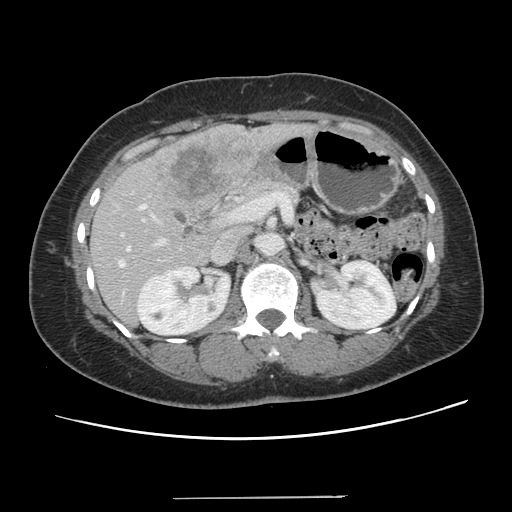
Liver. CT slice. Image size 512x512.
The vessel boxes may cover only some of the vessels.
<segmentation>
  <liver_tumor>x1=152, y1=136, x2=248, y2=202</liver_tumor>
  <hepatic_vessel>x1=119, y1=260, x2=124, y2=266; x1=127, y1=246, x2=130, y2=250; x1=122, y1=291, x2=124, y2=294; x1=142, y1=219, x2=145, y2=221; x1=156, y1=239, x2=165, y2=245; x1=121, y1=233, x2=123, y2=236; x1=152, y1=215, x2=158, y2=221; x1=140, y1=205, x2=146, y2=209</hepatic_vessel>
</segmentation>